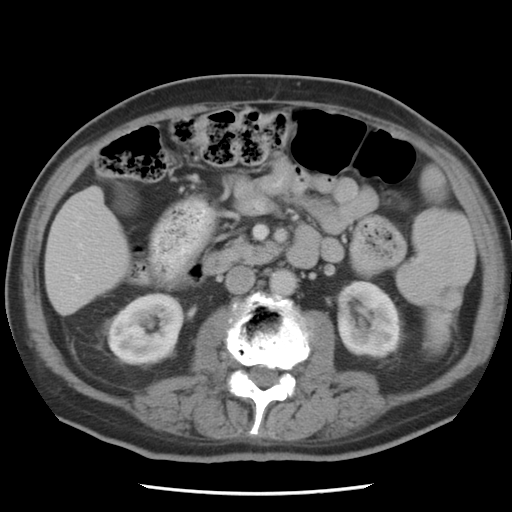
Abdomen | 512x512 | CT

<segmentation>
  <pancreas>x1=227 y1=236 x2=278 y2=266</pancreas>
</segmentation>